FLAIR MR image.
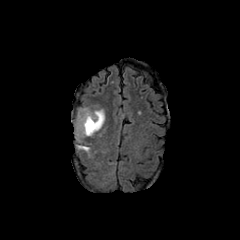
T1-weighted MR image.
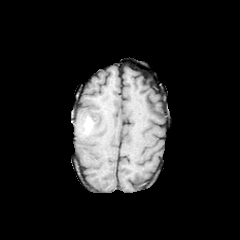
Post-contrast T1-weighted MRI.
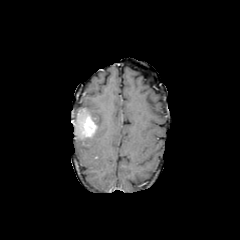
T2-weighted MRI.
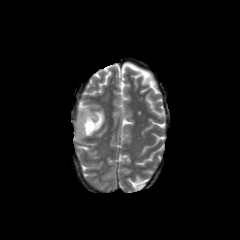
240x240 px
The enhancing tumor is bounded by {"x1": 74, "y1": 108, "x2": 97, "y2": 139}. 2 edema regions appear at {"x1": 77, "y1": 145, "x2": 91, "y2": 154}, {"x1": 84, "y1": 107, "x2": 105, "y2": 137}.